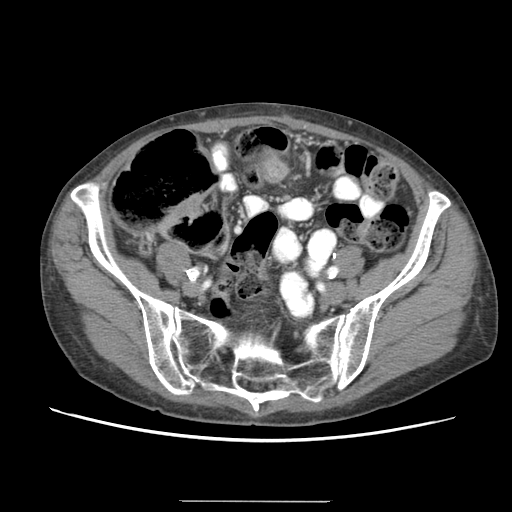 CT scan slice

colon tumor: box=[260, 157, 287, 182]